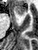
38x50 px | Hippocampus | Magnetic resonance

{"anterior_hippocampus": ["l=14, t=6, r=26, b=14"]}